Slice 52/155
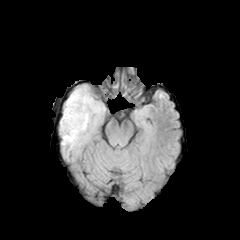
FLAIR MR image.
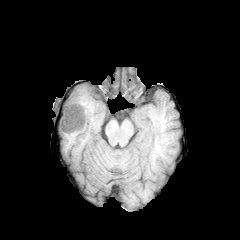
T1-weighted MR of the same slice.
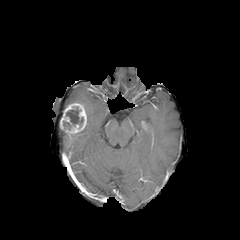
Post-contrast T1-weighted MRI.
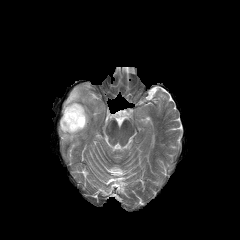
T2-weighted magnetic resonance.
The enhancing tumor appears at (60, 103, 86, 137). The non-enhancing tumor core is located at (66, 108, 83, 124). The edema appears at (60, 85, 105, 156).